CT scan slice; Slice 25/89
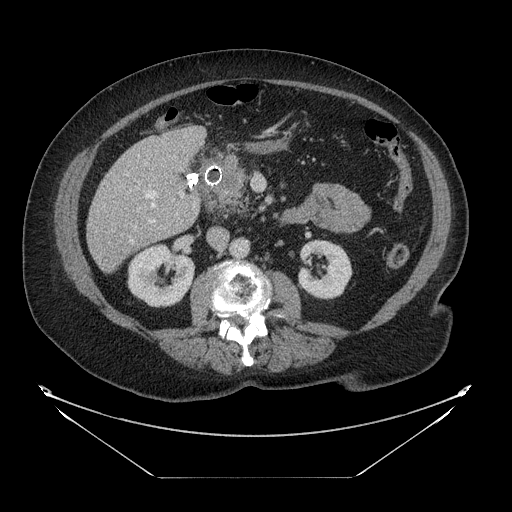 {
  "pancreas": [
    "(207,171,247,216)"
  ],
  "pancreatic_tumor": [
    "(221,168,238,194)"
  ]
}